512x512 px; Computed tomography; Field of view 400x400 mm
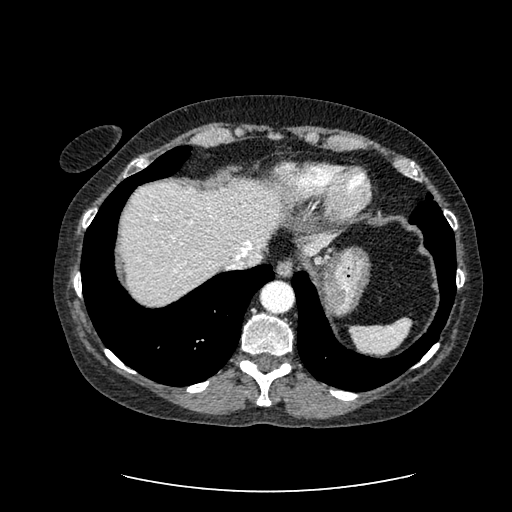 2 liver regions are bounded by (x1=300, y1=236, x2=335, y2=256), (x1=121, y1=179, x2=281, y2=304).